Slice index 11; Prostate
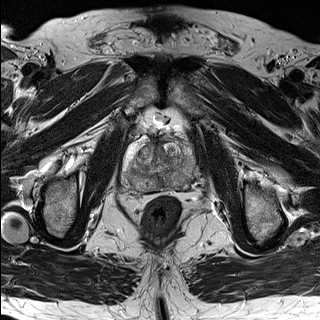
T2-weighted magnetic resonance.
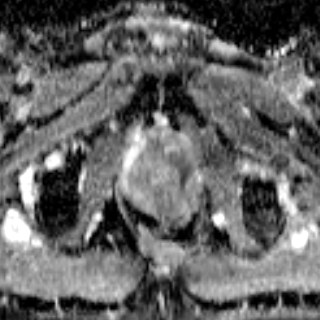
ADC magnetic resonance.
Annotated regions:
• prostate peripheral zone: [123,139,192,189]
• prostate transition zone: [130,139,183,176]